Abdomen; Image size 512x512; Slice index 115; Field of view 382 mm wide, 1.50 mm slice spacing; CT image 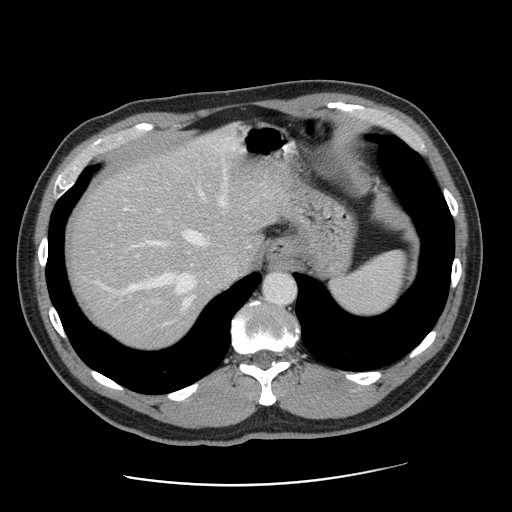
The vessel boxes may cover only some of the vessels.
Findings:
- hepatic vessel: (220,196,226,205), (106,287,115,291), (119,273,194,294), (243,246,248,248), (184,230,246,283), (225,173,226,183), (199,189,201,192), (159,209,160,210), (184,297,190,308)